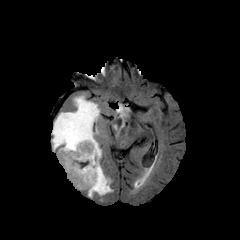
FLAIR MRI.
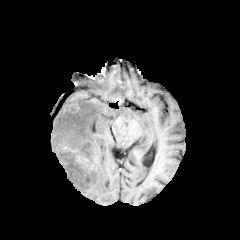
T1-weighted MR.
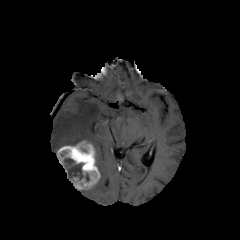
Post-contrast T1-weighted MR.
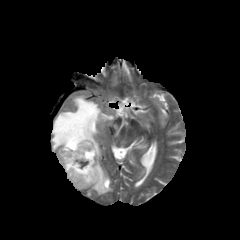
T2-weighted MR image.
Image size 240x240
3 edema regions are located at box=[113, 107, 127, 118]; box=[52, 95, 113, 197]; box=[108, 121, 124, 135]. The enhancing tumor appears at box=[56, 141, 100, 189]. The non-enhancing tumor core appears at box=[64, 158, 82, 179].